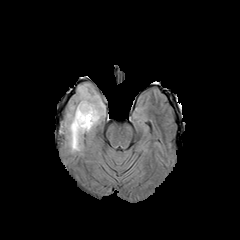
FLAIR magnetic resonance.
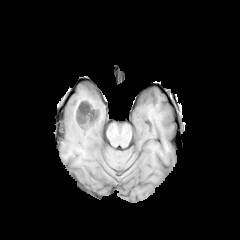
Same slice, T1-weighted MR image.
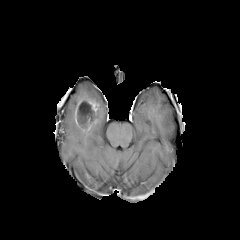
Post-contrast T1-weighted MR.
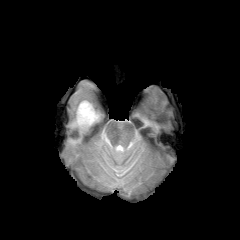
T2-weighted MR image.
Segmented structures:
* non-enhancing tumor core: 75,101,97,123
* edema: 65,86,105,152